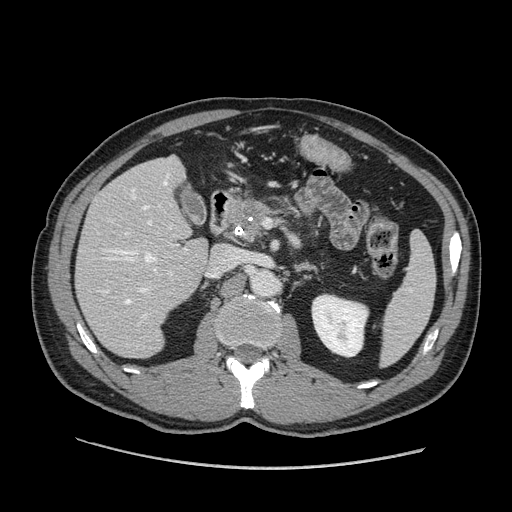

CT | Image size 512x512
Pancreatic tumor at [x1=238, y1=202, x2=262, y2=230].
Pancreas at [x1=229, y1=198, x2=289, y2=244].